Field of view 240x240 mm; Slice index 113
FLAIR MRI.
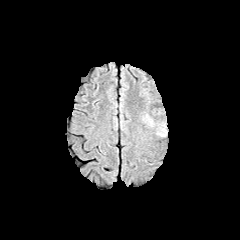
T1-weighted MR.
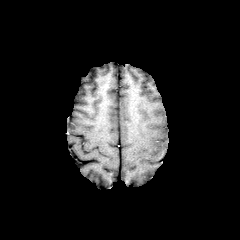
Post-contrast T1-weighted MR.
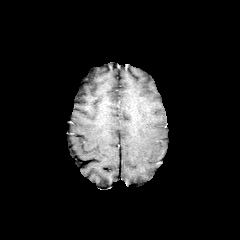
T2-weighted MRI.
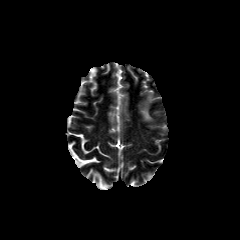
2 edema regions appear at 158 123 165 136, 143 112 155 126.